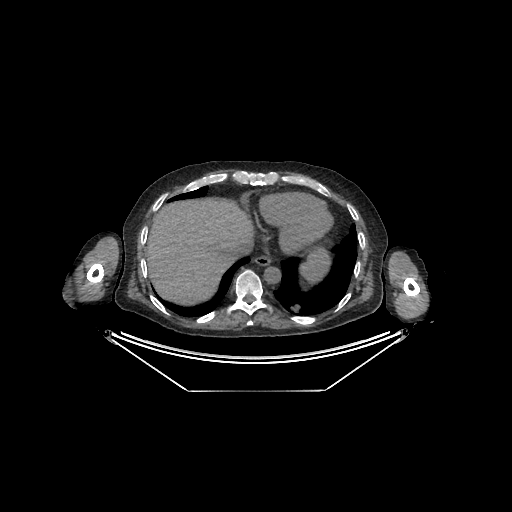

CT slice. Liver. Liver — <box>144,198,247,304</box>, <box>250,223,261,238</box>.